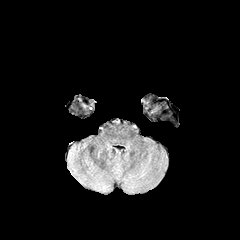
FLAIR MRI.
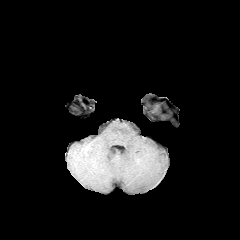
T1-weighted MR image.
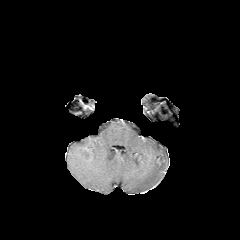
Post-contrast T1-weighted MR.
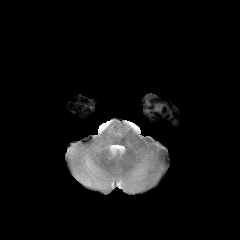
Same slice, T2-weighted MR.
Head | 240x240 px
2 edema regions appear at x1=88, y1=167, x2=98, y2=181; x1=126, y1=169, x2=143, y2=189.